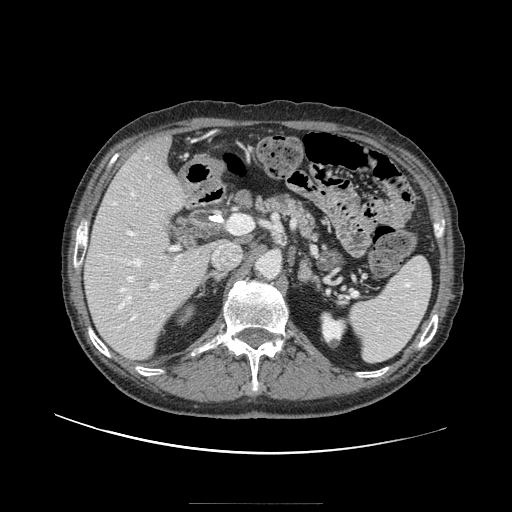 Computed tomography
2 pancreas regions appear at {"x1": 256, "y1": 194, "x2": 318, "y2": 238}, {"x1": 325, "y1": 249, "x2": 343, "y2": 266}.